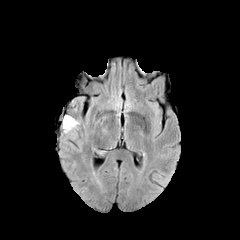
FLAIR MR.
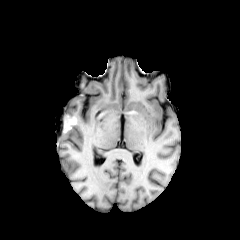
T1-weighted MR image of the same slice.
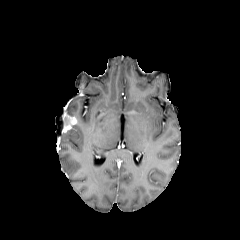
Same slice, post-contrast T1-weighted MRI.
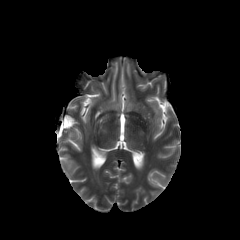
T2-weighted MR of the same slice.
Brain.
Edema: bounding box l=62, t=122, r=79, b=139.
Enhancing tumor: bounding box l=62, t=115, r=76, b=132.